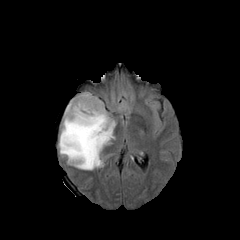
FLAIR magnetic resonance.
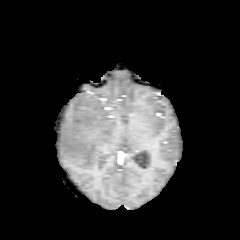
T1-weighted magnetic resonance.
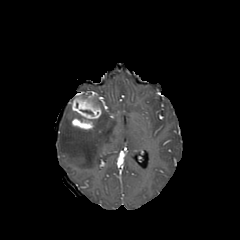
Same slice, post-contrast T1-weighted MR.
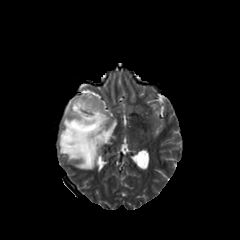
Same slice, T2-weighted MR image.
240x240; Head
Findings:
* enhancing tumor: <box>69,94,102,129</box>
* edema: <box>59,105,115,169</box>